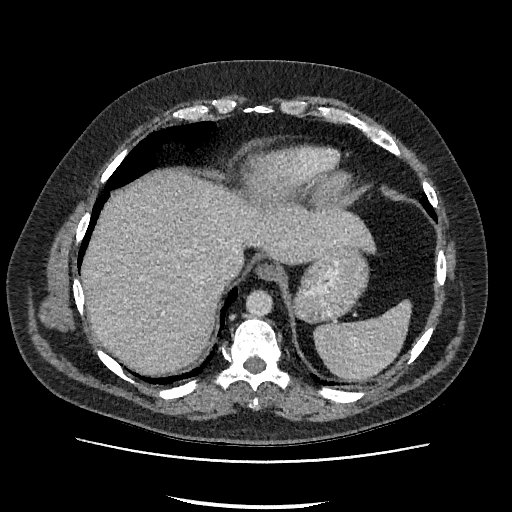
CT image
liver: 84:174:374:372